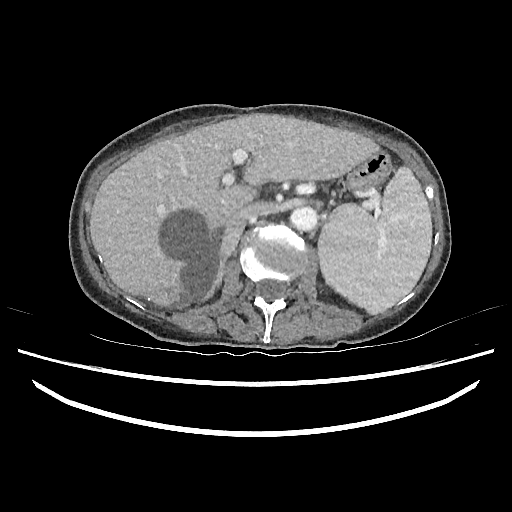 CT. 512x512. <segmentation>
  <liver>189, 254, 222, 304; 90, 116, 374, 305</liver>
  <hepatic_lesion>161, 212, 220, 304</hepatic_lesion>
</segmentation>